CT scan slice; Image size 512x512; Slice 125 of 158; Liver 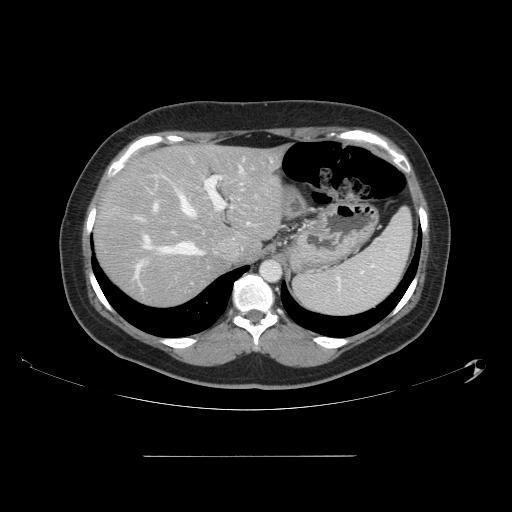

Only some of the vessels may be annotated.
Segmented structures:
* hepatic vessel: region(144, 235, 155, 249); region(177, 190, 193, 214); region(154, 204, 157, 210); region(139, 218, 142, 219); region(136, 261, 142, 277); region(205, 177, 225, 209); region(231, 206, 233, 208); region(156, 242, 201, 254); region(239, 166, 241, 170)